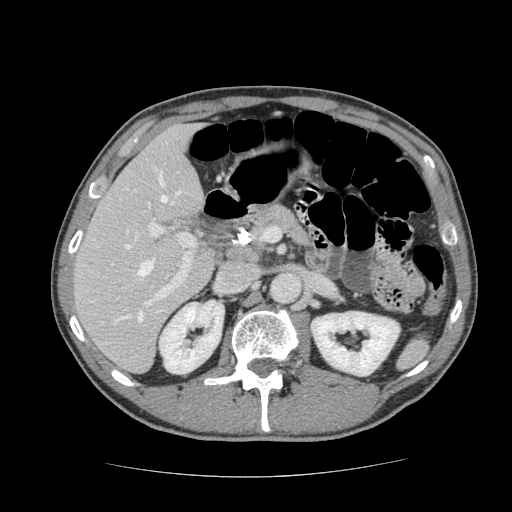

Image size 512x512, Abdomen, CT scan slice
Pancreas: [247,204,315,251].